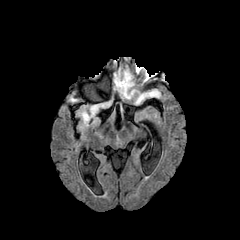
FLAIR magnetic resonance.
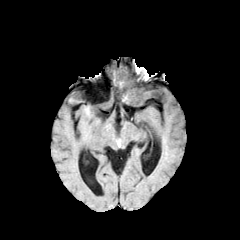
Same slice, T1-weighted MR.
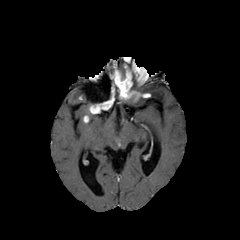
Same slice, post-contrast T1-weighted magnetic resonance.
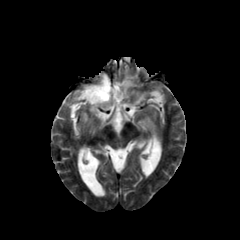
T2-weighted magnetic resonance of the same slice.
Head
• enhancing tumor: [x1=114, y1=69, x2=149, y2=98]
• non-enhancing tumor core: [x1=90, y1=96, x2=113, y2=113], [x1=131, y1=74, x2=139, y2=90]
• edema: [x1=135, y1=69, x2=146, y2=81], [x1=144, y1=88, x2=161, y2=98], [x1=82, y1=111, x2=95, y2=121], [x1=133, y1=98, x2=145, y2=104]